CT image; Abdomen
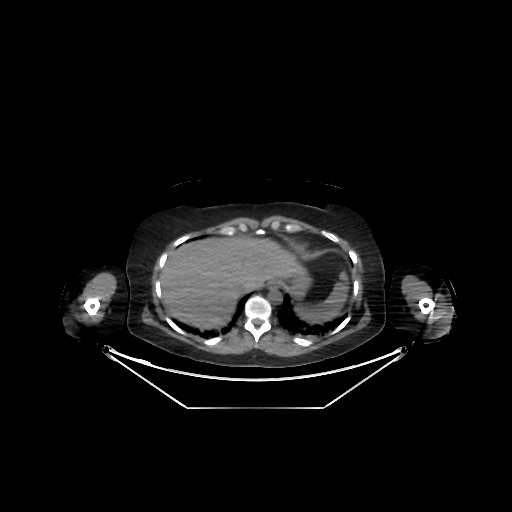
The liver is located at [159, 228, 302, 329].